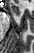
MR image; 34x53 px

Anterior hippocampus at 11:4:19:14.